Computed tomography. 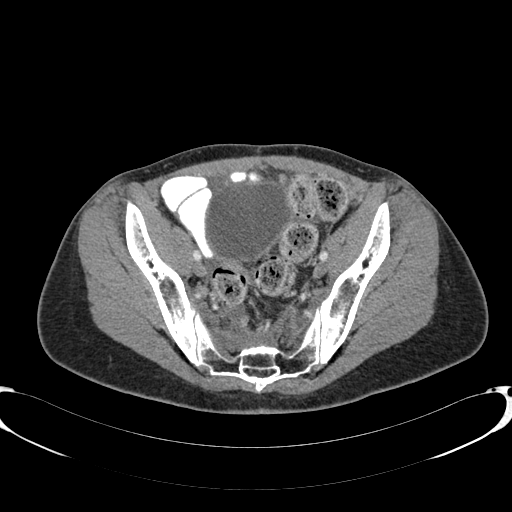
<segmentation>
  <urinary_bladder>208, 184, 289, 260</urinary_bladder>
</segmentation>